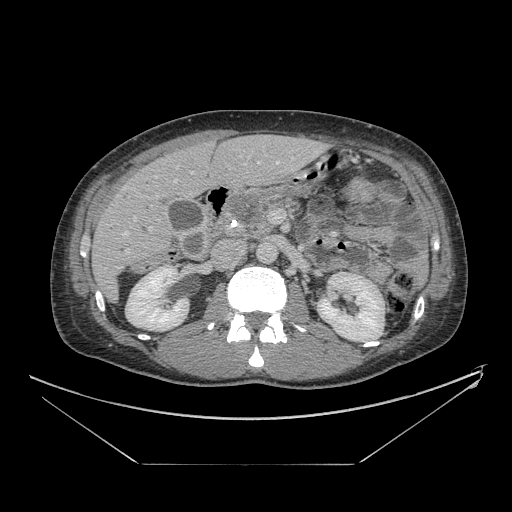

512x512 px; CT scan slice
<segmentation>
  <pancreatic_tumor>[x1=227, y1=193, x2=263, y2=228]</pancreatic_tumor>
  <pancreas>[x1=217, y1=188, x2=295, y2=239]</pancreas>
</segmentation>